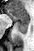 Hippocampus, Magnetic resonance

<segmentation>
  <anterior_hippocampus><bbox>7, 7, 28, 21</bbox></anterior_hippocampus>
  <posterior_hippocampus><bbox>16, 21, 28, 35</bbox></posterior_hippocampus>
</segmentation>